Head | Slice index 64
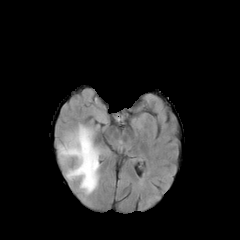
FLAIR MR.
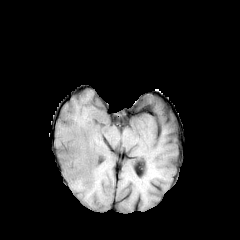
T1-weighted MR image.
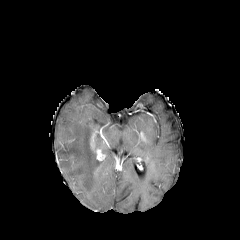
Same slice, post-contrast T1-weighted MR.
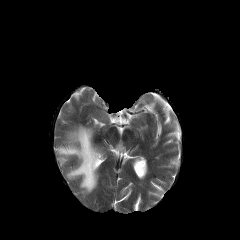
T2-weighted MR image of the same slice.
Edema: bounding box box=[58, 125, 99, 194].